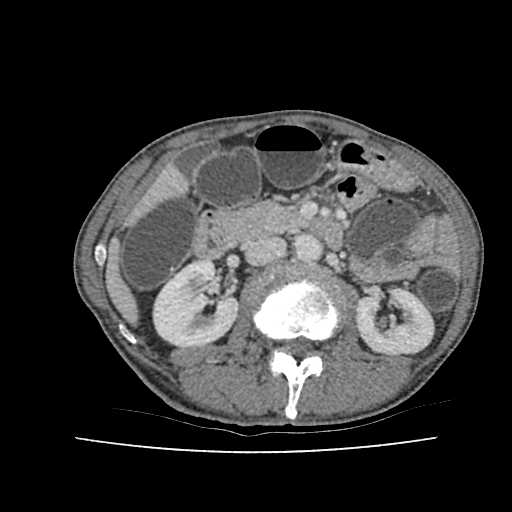
Computed tomography
<segmentation>
  <liver>rect(108, 245, 134, 315); rect(138, 168, 182, 214)</liver>
  <kidney>rect(357, 290, 433, 353); rect(154, 260, 237, 346)</kidney>
</segmentation>